FLAIR MRI.
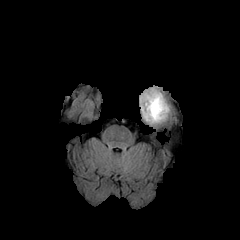
T1-weighted MRI.
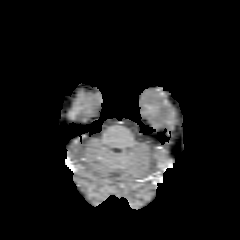
Post-contrast T1-weighted MRI.
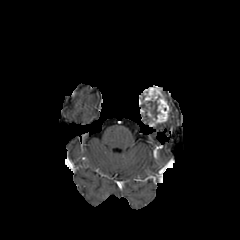
T2-weighted magnetic resonance.
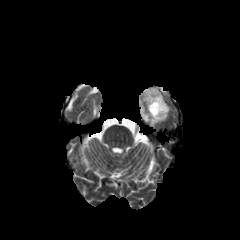
240x240.
The enhancing tumor is located at [139,88,170,126]. The non-enhancing tumor core is bounded by [140,100,160,121].